FLAIR magnetic resonance.
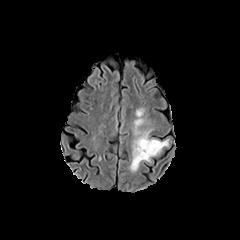
T1-weighted MR image.
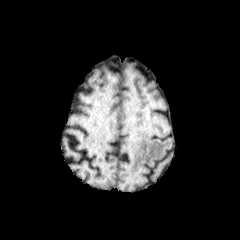
Post-contrast T1-weighted MR image.
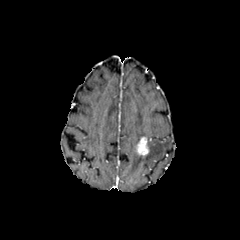
T2-weighted MRI.
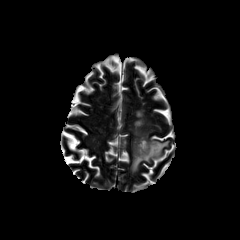
Brain
2 edema regions appear at <box>136,108,144,117</box>, <box>128,118,169,172</box>. The enhancing tumor lies within <box>134,136,149,157</box>.